240x240 px. Head.
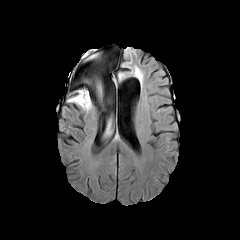
FLAIR MRI.
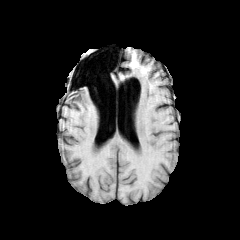
Same slice, T1-weighted magnetic resonance.
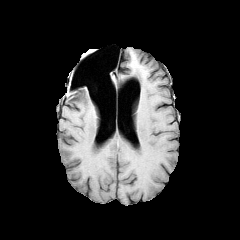
Post-contrast T1-weighted MR.
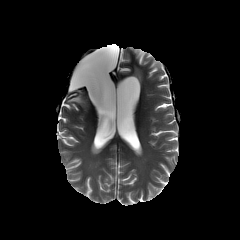
T2-weighted MR of the same slice.
Edema at bbox(70, 89, 90, 111); bbox(84, 76, 108, 109).